CT slice, Slice index 246

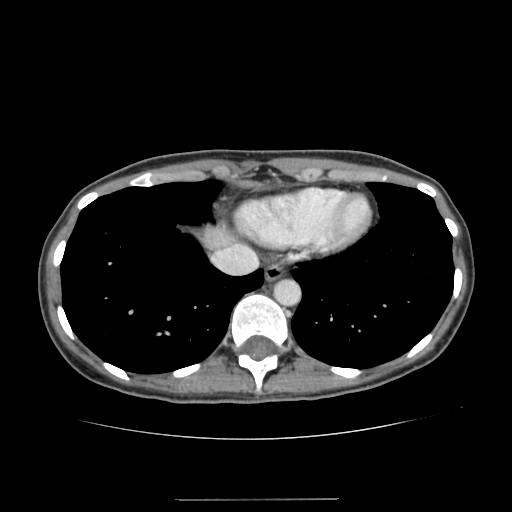

{"liver": ["(left=199, top=225, right=236, bottom=251)"]}